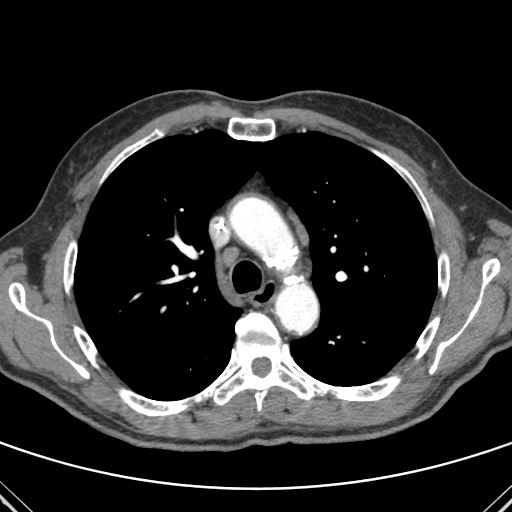

CT slice; Image size 512x512
Lung: region(74, 130, 436, 400).
Bone: region(373, 150, 432, 219); region(74, 326, 98, 367); region(416, 316, 439, 359); region(63, 241, 76, 293); region(8, 282, 89, 378); region(228, 117, 274, 140); region(118, 312, 400, 416); region(429, 258, 499, 374); region(438, 252, 449, 296); region(101, 136, 149, 182).